Brain; Slice 135 of 155
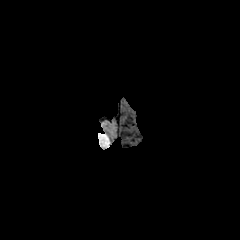
FLAIR MRI.
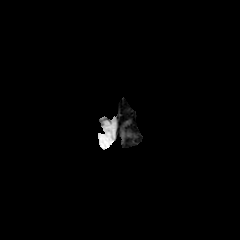
T1-weighted MRI.
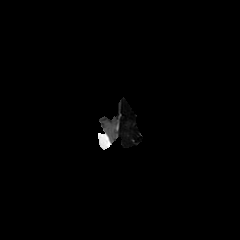
Post-contrast T1-weighted MRI.
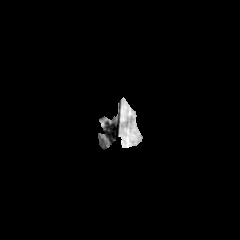
T2-weighted MR.
Enhancing tumor: {"x1": 98, "y1": 133, "x2": 109, "y2": 149}.